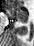
MR | Medial temporal lobe
<segmentation>
  <anterior_hippocampus>(left=5, top=7, right=27, bottom=20)</anterior_hippocampus>
  <posterior_hippocampus>(left=18, top=21, right=27, bottom=22)</posterior_hippocampus>
</segmentation>